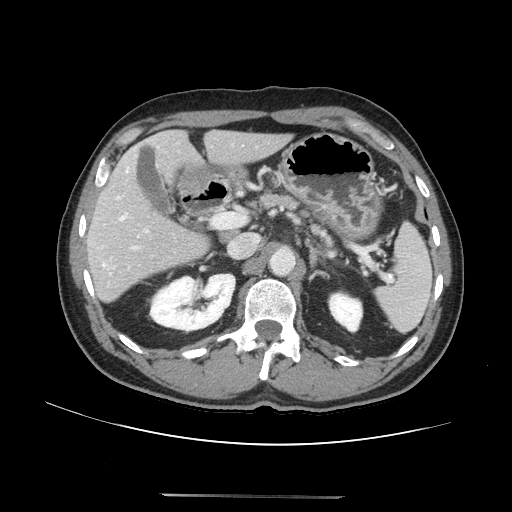 Abdomen. CT. 512x512.
Findings:
* pancreas: rect(256, 192, 334, 247)